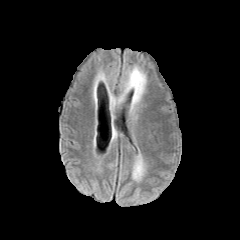
FLAIR MR.
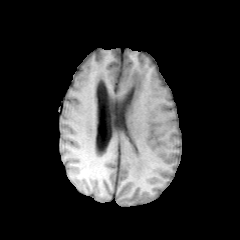
T1-weighted MRI.
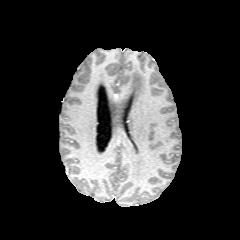
Post-contrast T1-weighted MR of the same slice.
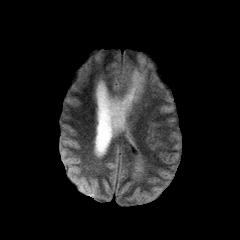
T2-weighted magnetic resonance of the same slice.
240x240 px
Edema at (110,66,146,116), (132,151,144,180).